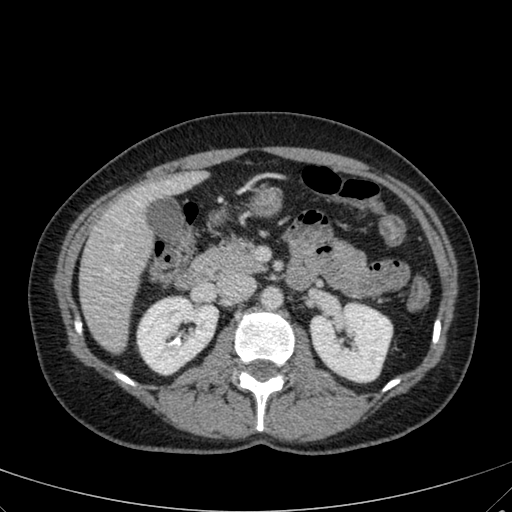
CT image, Image size 512x512
{"kidney": ["l=311, t=304, r=391, b=381", "l=138, t=298, r=217, b=373"], "liver": ["l=79, t=173, r=196, b=352"]}